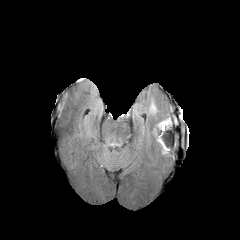
FLAIR MR.
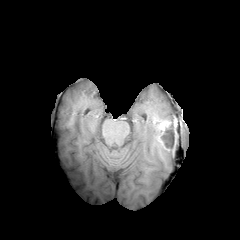
T1-weighted MR image of the same slice.
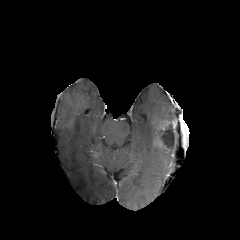
Post-contrast T1-weighted MRI of the same slice.
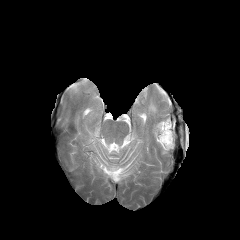
Same slice, T2-weighted magnetic resonance.
Segmented structures:
• edema: [102,139,119,159], [133,100,173,154]